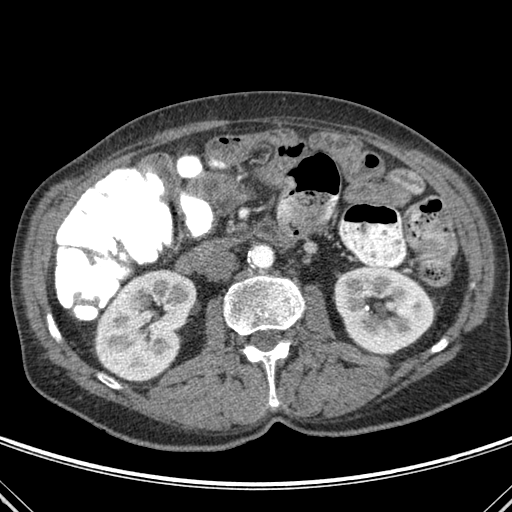

Abdomen | CT scan slice | 512x512 px
5 bone regions appear at l=431, t=339, r=447, b=352; l=242, t=341, r=290, b=406; l=224, t=272, r=304, b=335; l=98, t=373, r=120, b=388; l=47, t=314, r=60, b=339. 2 kidney regions are located at l=335, t=264, r=432, b=353; l=96, t=274, r=195, b=380.